Image size 240x240 | Slice index 73 | Head
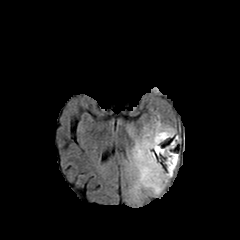
FLAIR MR image.
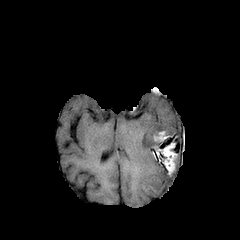
T1-weighted magnetic resonance.
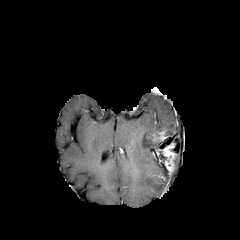
Post-contrast T1-weighted magnetic resonance.
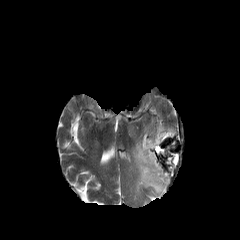
T2-weighted MRI.
edema: 127,115,179,201 | enhancing tumor: 154,131,167,141; 156,143,176,174